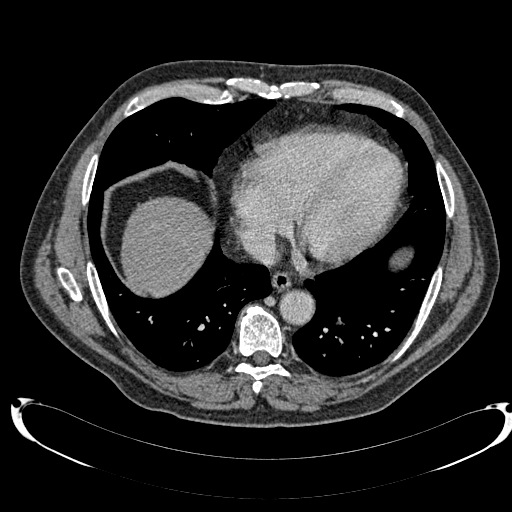

CT scan slice

liver:
  - <bbox>121, 198, 210, 294</bbox>